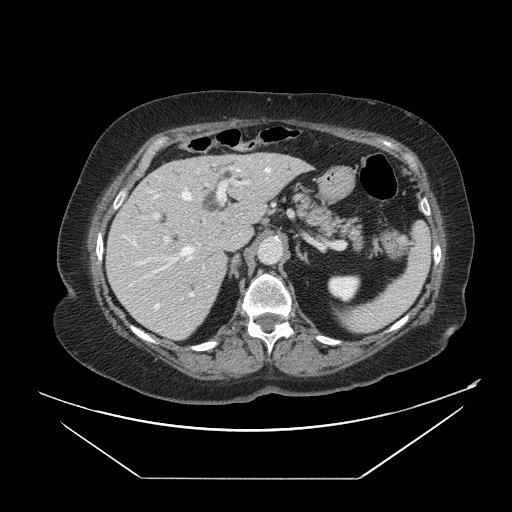 CT; 512x512 px
The pancreas is bounded by bbox=[298, 194, 363, 251].